FLAIR MR image.
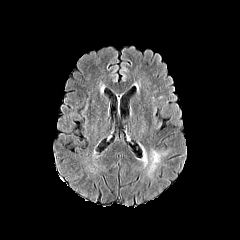
T1-weighted MR.
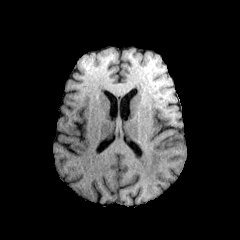
Post-contrast T1-weighted MR.
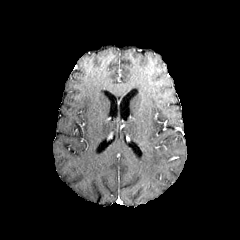
T2-weighted magnetic resonance.
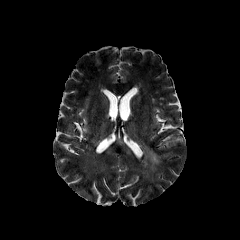
Image size 240x240
Edema = rect(150, 151, 159, 172).